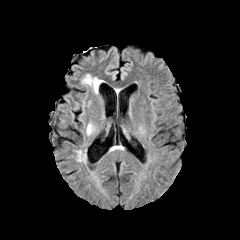
FLAIR MR image.
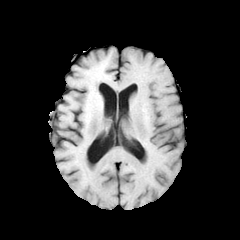
T1-weighted MR image.
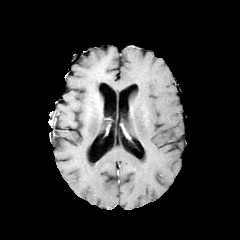
Post-contrast T1-weighted MRI.
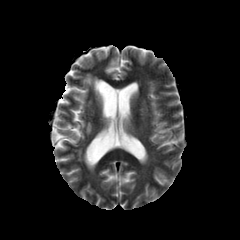
T2-weighted MRI of the same slice.
<segmentation>
  <edema>rect(85, 122, 95, 135); rect(81, 74, 103, 99); rect(76, 149, 86, 161)</edema>
</segmentation>